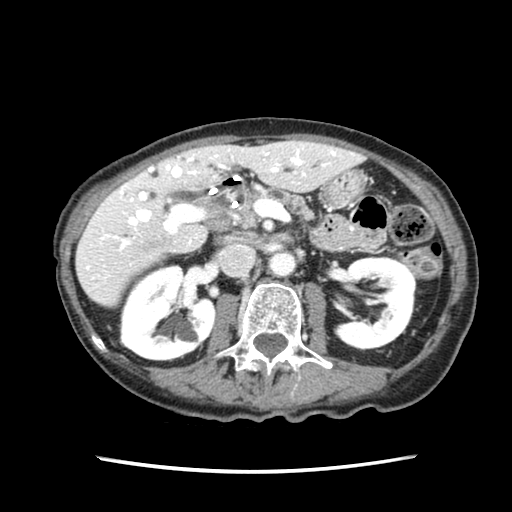 CT slice
pancreas: x1=241 y1=189 x2=313 y2=227